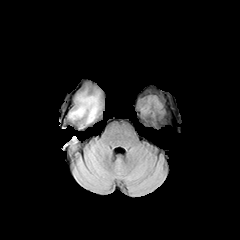
FLAIR MR.
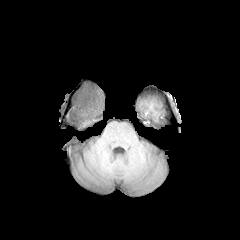
Same slice, T1-weighted MRI.
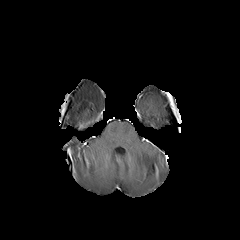
Post-contrast T1-weighted MR of the same slice.
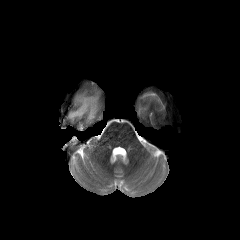
T2-weighted MRI.
240x240 px, Head
The edema is located at box(68, 92, 99, 128).